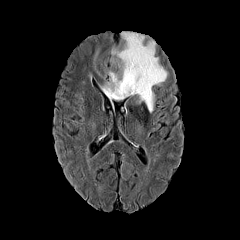
FLAIR MRI.
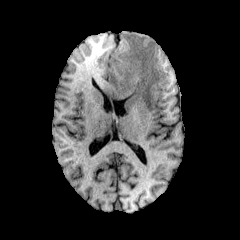
T1-weighted MR of the same slice.
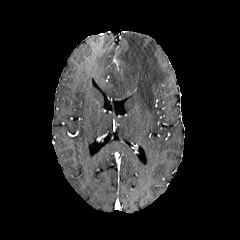
Same slice, post-contrast T1-weighted MR image.
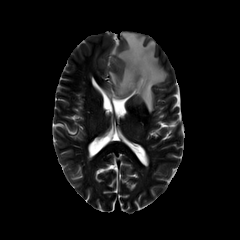
T2-weighted magnetic resonance.
240x240 px
The edema appears at [102,31,167,113].